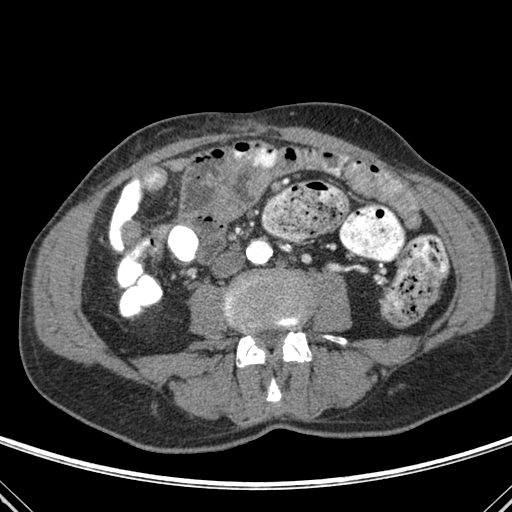

CT

Annotated regions:
• bone: region(324, 335, 345, 344); region(267, 379, 280, 402); region(224, 271, 311, 367)